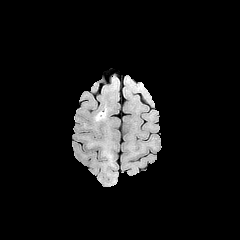
FLAIR MR image.
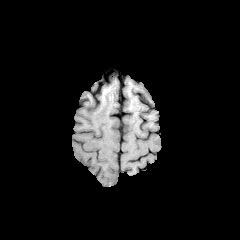
T1-weighted MR.
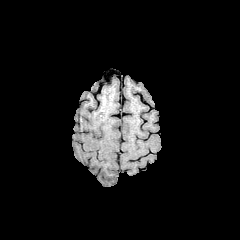
Post-contrast T1-weighted MRI.
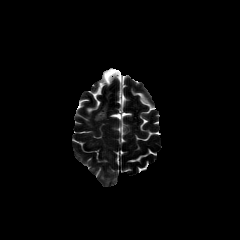
T2-weighted magnetic resonance of the same slice.
240x240. Brain.
The edema lies within rect(97, 112, 105, 119).